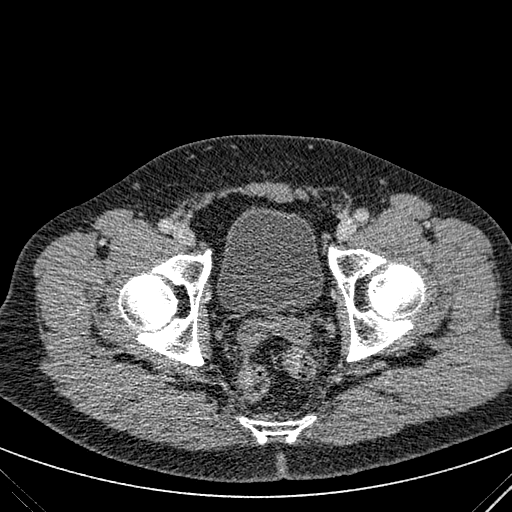

Image size 512x512. Pelvis. CT slice.
urinary_bladder:
  - (217,205,324,316)